CT scan slice; Image size 512x512; Abdomen 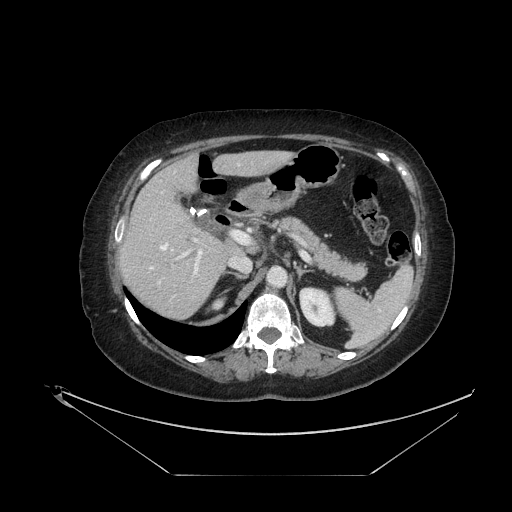

The pancreas is at region(279, 217, 366, 280).